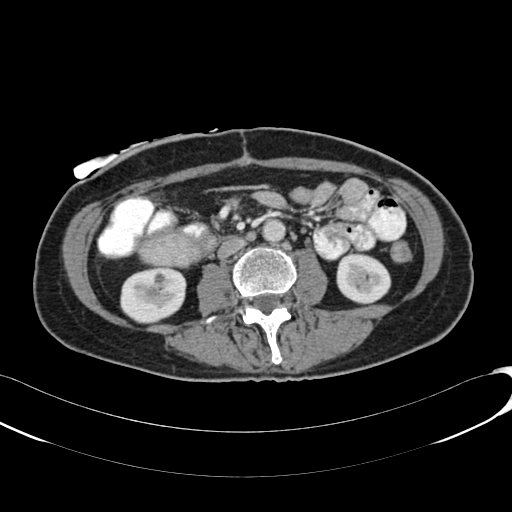 512x512. Abdomen. Computed tomography. <segmentation>
  <kidney>region(121, 268, 184, 321); region(337, 255, 389, 302)</kidney>
</segmentation>